Slice index 99
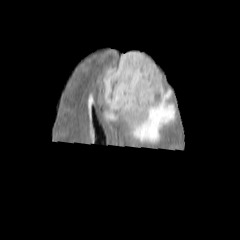
FLAIR magnetic resonance.
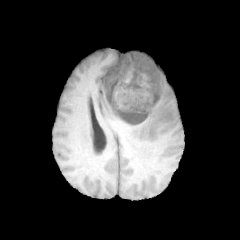
T1-weighted MR image.
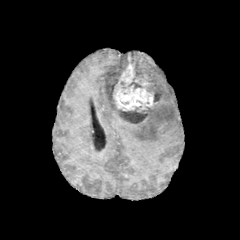
Post-contrast T1-weighted magnetic resonance of the same slice.
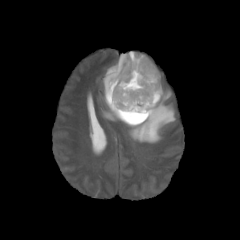
Same slice, T2-weighted MRI.
Annotated regions:
- non-enhancing tumor core: 117,107,150,124; 130,52,162,102; 103,53,128,108
- enhancing tumor: 113,55,155,111
- edema: 102,69,175,143